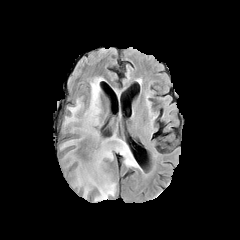
FLAIR MRI.
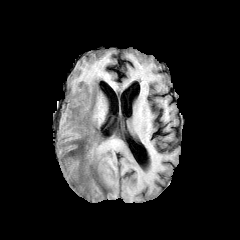
T1-weighted MRI of the same slice.
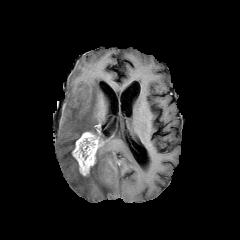
Post-contrast T1-weighted MR image of the same slice.
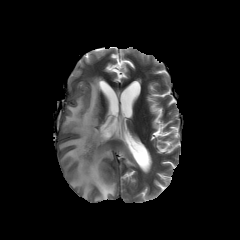
T2-weighted MR image.
Brain.
The enhancing tumor appears at (left=73, top=132, right=103, bottom=175). The non-enhancing tumor core appears at (left=79, top=140, right=100, bottom=159). 3 edema regions appear at (left=70, top=128, right=133, bottom=201), (left=60, top=139, right=77, bottom=165), (left=63, top=77, right=104, bottom=135).